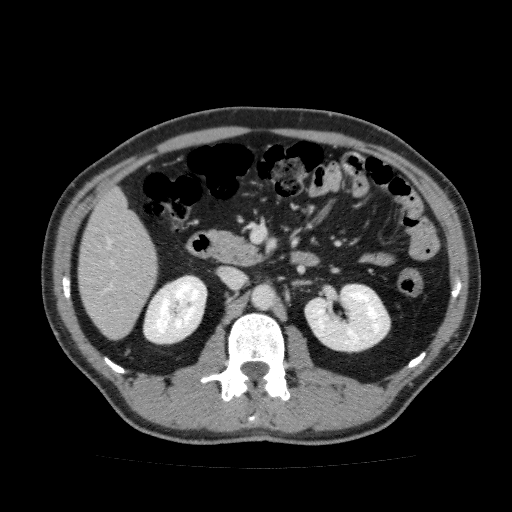 CT scan slice
Kidney = [144,276,206,343], [305,284,389,351].
Liver = [78,187,157,339].